CT slice

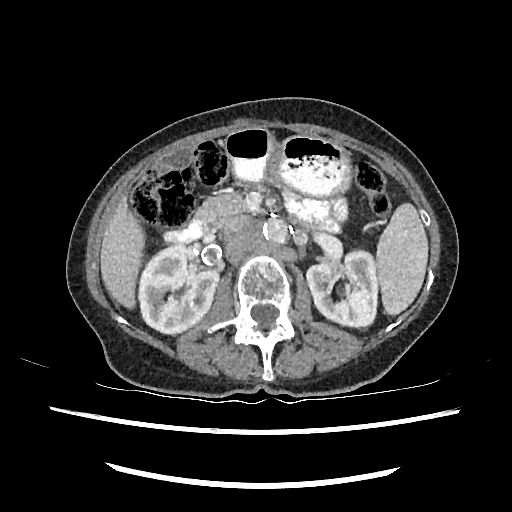
Annotated regions:
• liver: x1=100, y1=197, x2=143, y2=307
• kidney: x1=139, y1=244, x2=218, y2=333; x1=307, y1=252, x2=377, y2=326